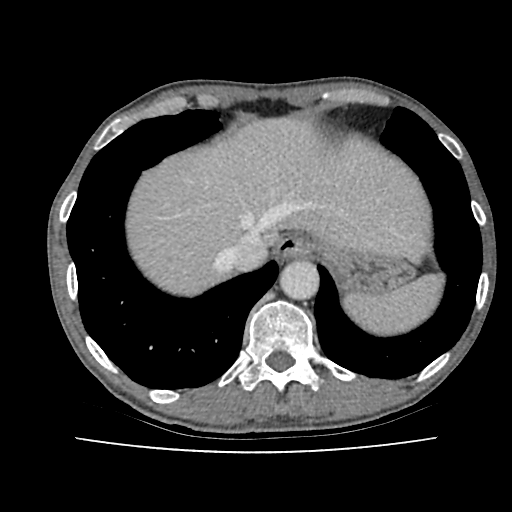 CT scan slice

liver: <bbox>128, 119, 430, 290</bbox>